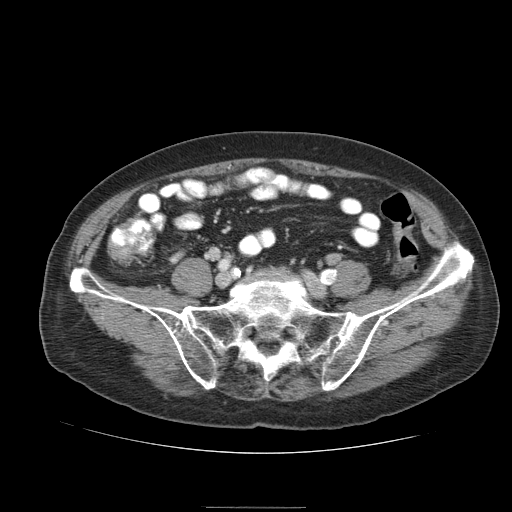 CT scan slice, 512x512
2 colon tumor regions appear at [108,238,144,261], [118,217,154,241].